Computed tomography; Field of view 356x356 mm; Slice 275/384 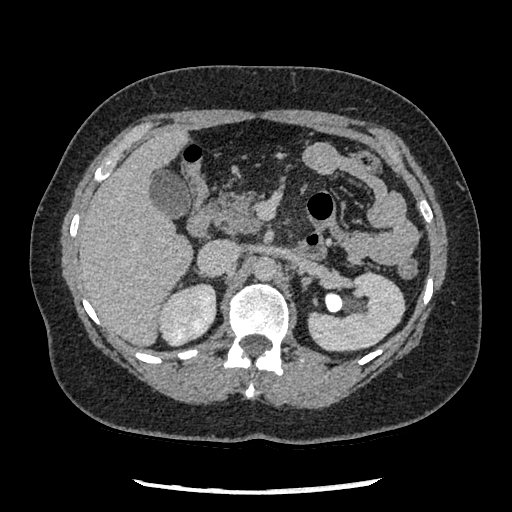

Pancreas: 215 192 260 233.